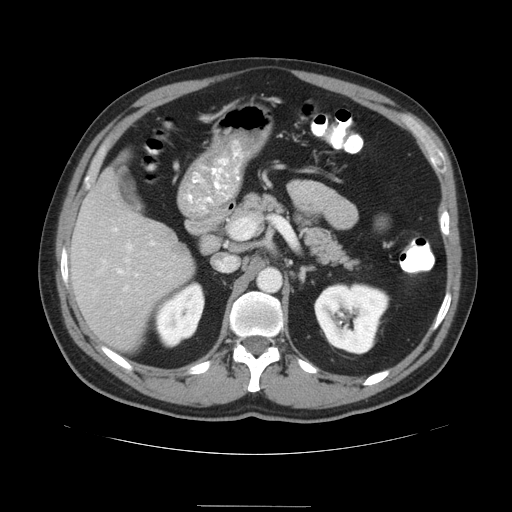

Computed tomography. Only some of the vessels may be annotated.
10 hepatic vessel regions are bounded by x1=96, y1=261, x2=107, y2=275; x1=117, y1=267, x2=129, y2=275; x1=113, y1=228, x2=117, y2=232; x1=149, y1=241, x2=155, y2=245; x1=124, y1=286, x2=129, y2=290; x1=230, y1=219, x2=253, y2=237; x1=134, y1=273, x2=138, y2=276; x1=125, y1=258, x2=130, y2=263; x1=126, y1=244, x2=132, y2=250; x1=117, y1=328, x2=118, y2=330.